Slice 51 of 95; Abdomen; Image width 426 mm; CT image

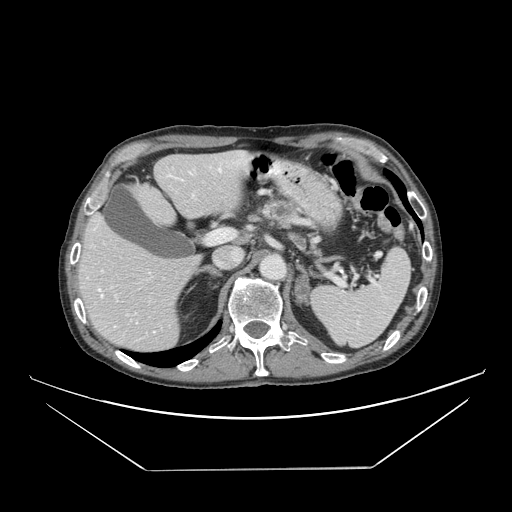

Pancreas: x1=257, y1=198, x2=298, y2=227.
Pancreatic tumor: x1=271, y1=205, x2=289, y2=219.